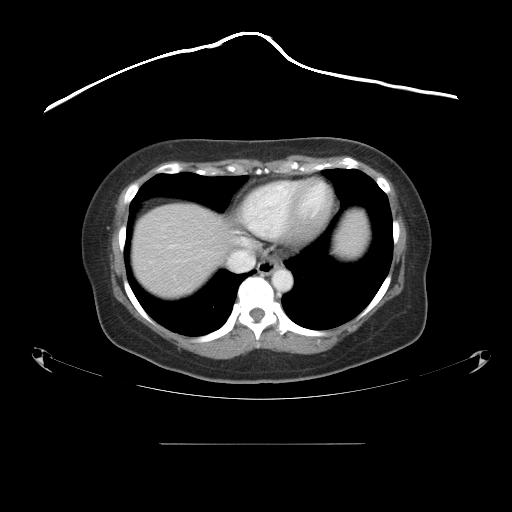 Computed tomography | Abdomen
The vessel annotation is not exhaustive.
Hepatic vessel at bbox(169, 245, 174, 248); bbox(241, 238, 244, 243); bbox(228, 249, 253, 270).